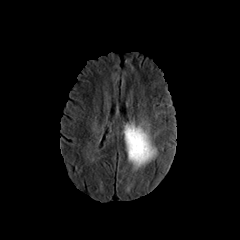
FLAIR MR image.
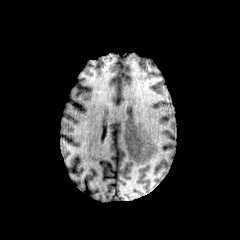
Same slice, T1-weighted MRI.
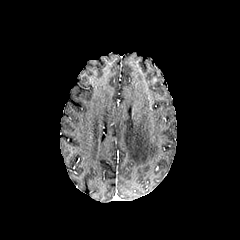
Same slice, post-contrast T1-weighted MRI.
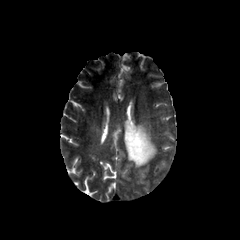
T2-weighted magnetic resonance.
Head
Edema at x1=122, y1=120, x2=158, y2=174.